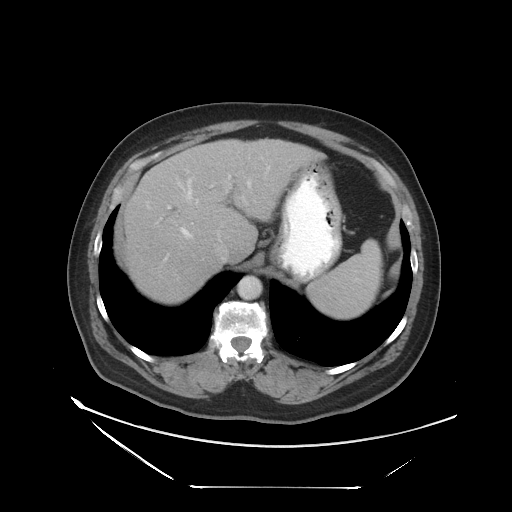 Liver. Image size 512x512. CT image.

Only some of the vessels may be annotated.
hepatic_vessel:
  - 227 175 230 179
  - 172 220 193 238
  - 185 179 191 197
  - 248 182 249 185
  - 191 222 193 224